FLAIR MR.
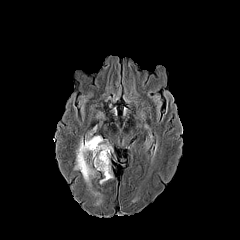
T1-weighted MRI.
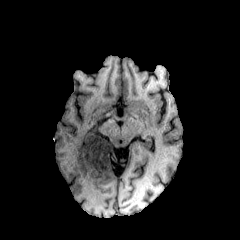
Post-contrast T1-weighted MR image.
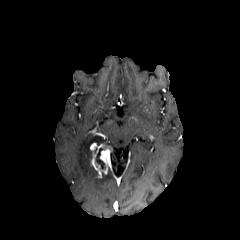
T2-weighted MR.
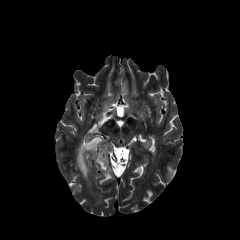
Brain. 240x240.
2 edema regions are located at <box>99,172,112,183</box>, <box>73,135,102,197</box>. The non-enhancing tumor core appears at <box>96,148,104,169</box>. The enhancing tumor lies within <box>89,141,112,174</box>.